240x240. Head.
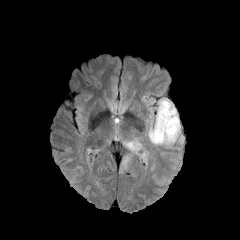
FLAIR MR image.
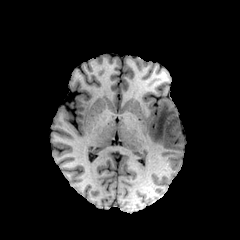
T1-weighted MR image.
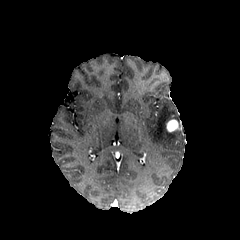
Post-contrast T1-weighted MRI.
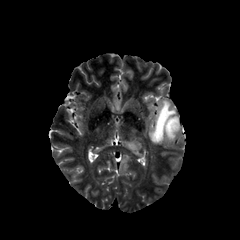
T2-weighted MR.
2 edema regions appear at [122, 137, 141, 155], [148, 99, 178, 143]. The enhancing tumor lies within [166, 120, 181, 131].